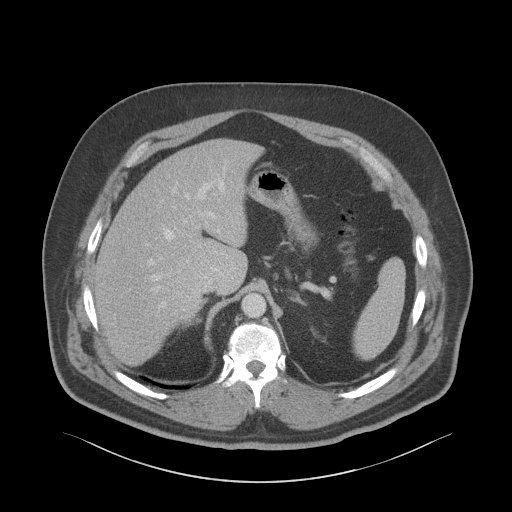 CT
liver:
  - x1=95 y1=140 x2=258 y2=363